Slice 37/155.
FLAIR MRI.
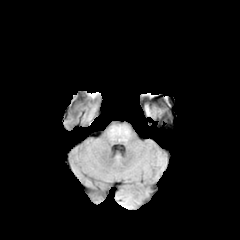
T1-weighted MRI.
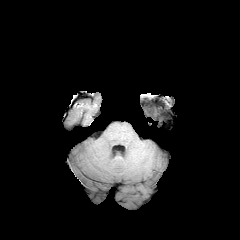
Post-contrast T1-weighted MR image.
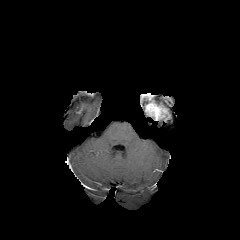
T2-weighted magnetic resonance.
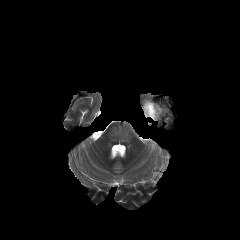
Enhancing tumor: (145, 104, 161, 117).